Image size 512x512 | CT scan slice | Image width 372 mm

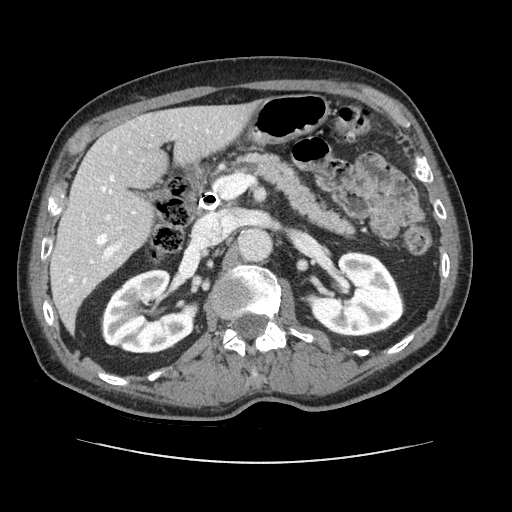
{
  "pancreas": [
    "234 153 353 234"
  ]
}